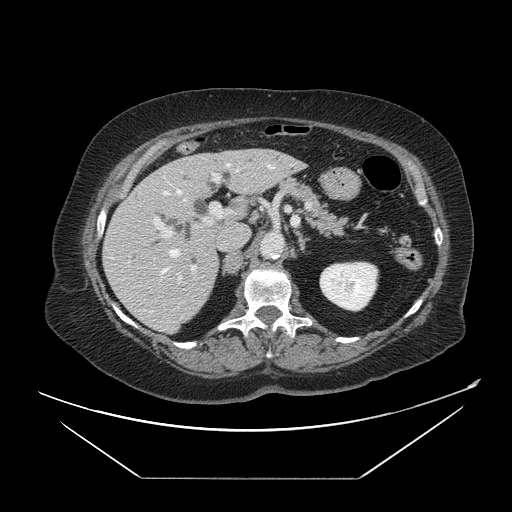

CT slice; 512x512 px
Segmented structures:
- pancreas: x1=280 y1=180 x2=349 y2=235